Slice 283/756. CT. Image size 512x512.

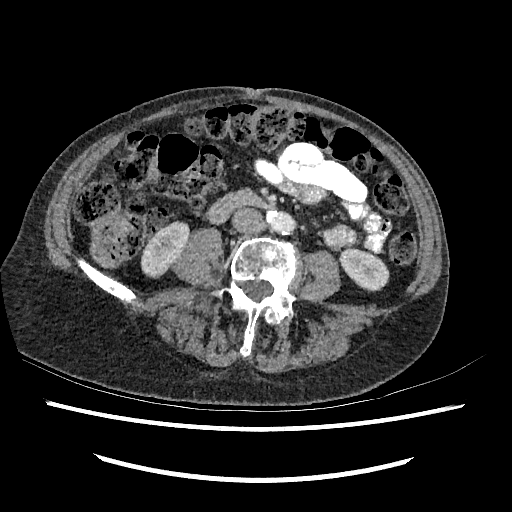

2 kidney regions are bounded by {"x1": 141, "y1": 224, "x2": 189, "y2": 275}, {"x1": 340, "y1": 249, "x2": 388, "y2": 289}.